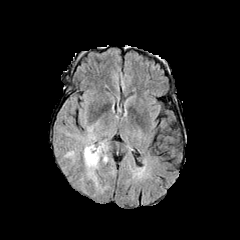
FLAIR MR.
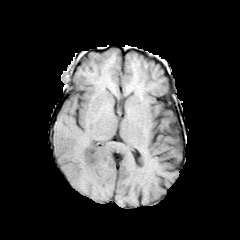
Same slice, T1-weighted MRI.
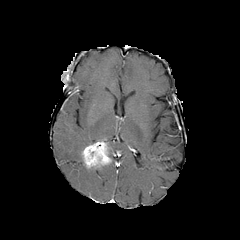
Post-contrast T1-weighted MRI of the same slice.
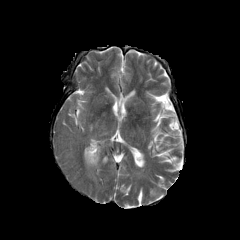
Same slice, T2-weighted MRI.
Head
The enhancing tumor lies within (x1=83, y1=142, x2=111, y2=168). 2 edema regions are located at (x1=73, y1=122, x2=111, y2=158), (x1=84, y1=160, x2=103, y2=193).